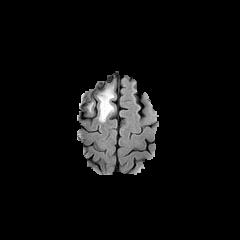
FLAIR MRI.
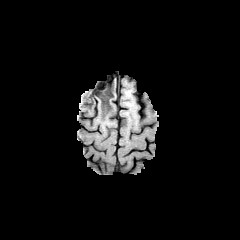
T1-weighted MR image of the same slice.
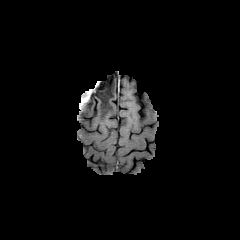
Post-contrast T1-weighted MR image.
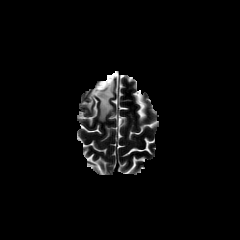
Same slice, T2-weighted magnetic resonance.
Head
2 edema regions appear at box=[106, 84, 115, 103]; box=[80, 90, 114, 122]. The non-enhancing tumor core appears at box=[94, 83, 111, 109].